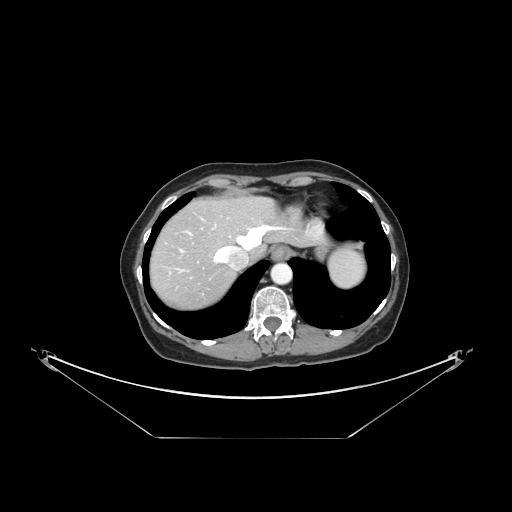 CT; Abdomen; 512x512
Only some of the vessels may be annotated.
The hepatic vessel lies within [x1=237, y1=226, x2=270, y2=249].